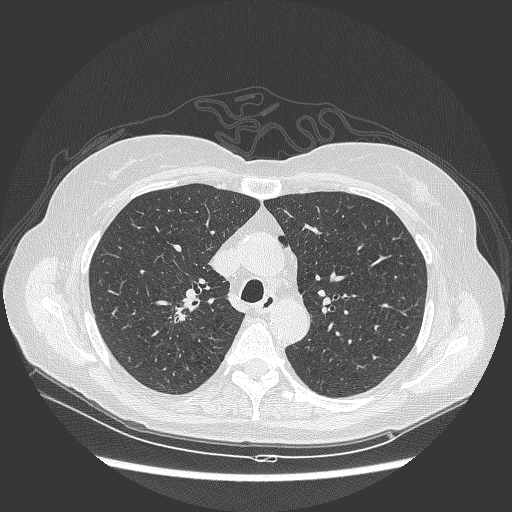

512x512, CT

Segmented structures:
* lung tumor: [x1=172, y1=305, x2=188, y2=320]